512x512 px. Abdomen. Slice 104/142. CT image.

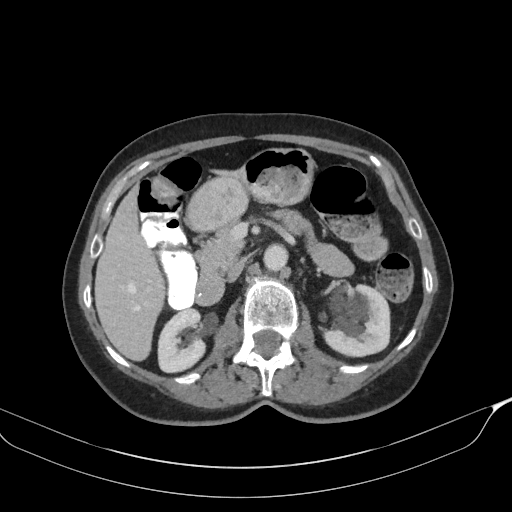
pancreas:
  - x1=276 y1=211 x2=306 y2=231
  - x1=196 y1=226 x2=243 y2=271